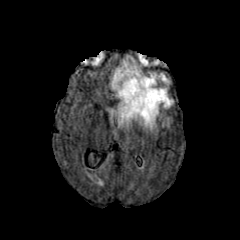
FLAIR magnetic resonance.
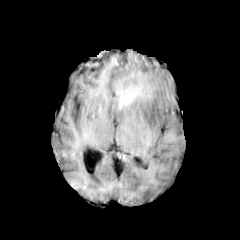
Same slice, T1-weighted MR image.
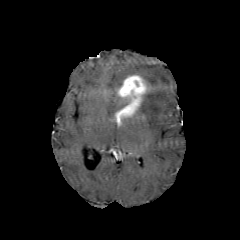
Post-contrast T1-weighted MRI of the same slice.
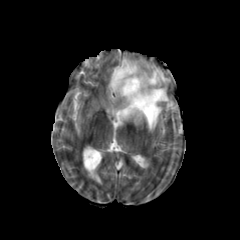
Same slice, T2-weighted MRI.
240x240 px | Head
Annotated regions:
* enhancing tumor: box=[115, 74, 146, 124]
* edema: box=[139, 57, 148, 65]; box=[111, 58, 173, 129]